512x512 px, Liver, Computed tomography 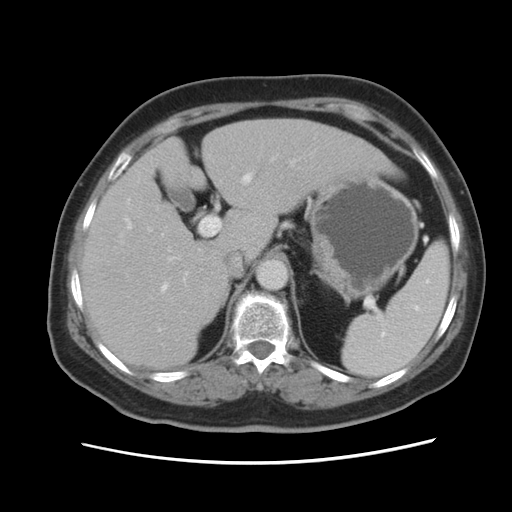 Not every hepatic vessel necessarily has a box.
Hepatic vessel — [271,157,274,161], [162,283,168,291], [125,218,132,228], [199,216,221,235], [291,159,296,164], [183,272,188,284], [168,257,180,261], [241,173,251,184], [127,199,129,203], [148,228,151,231].